Slice 122 of 574 | CT slice | Pelvis
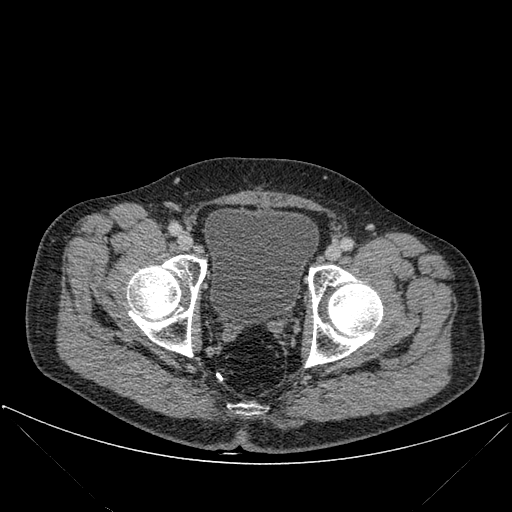 bone: rect(230, 404, 256, 414); rect(305, 265, 382, 367); rect(127, 255, 206, 356) | urinary bladder: rect(204, 206, 318, 324)